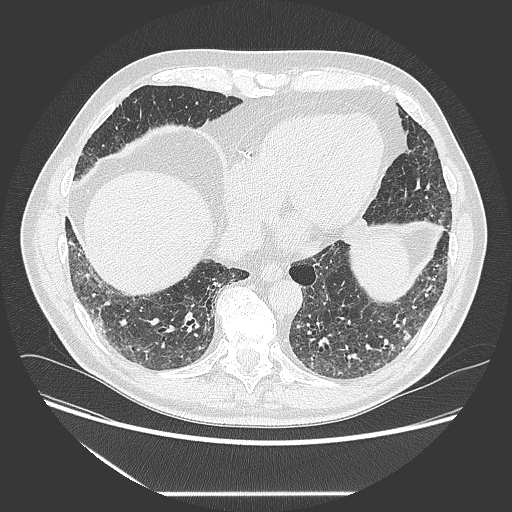
Computed tomography, 512x512
Lung tumor at x1=341, y1=219, x2=367, y2=243.